FLAIR MRI.
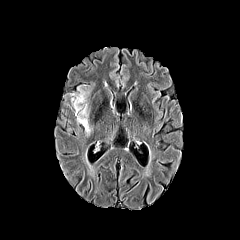
T1-weighted MR image.
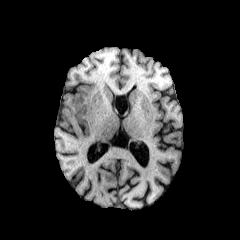
Post-contrast T1-weighted magnetic resonance.
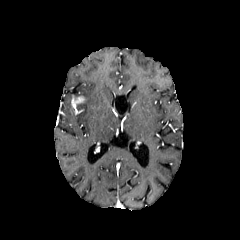
T2-weighted MRI.
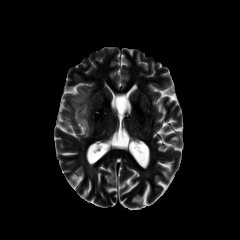
Image size 240x240
Enhancing tumor at 71,95,85,115.
Edema at 75,86,94,137.